CT scan slice; Slice index 229; Field of view 432x432 mm; Liver 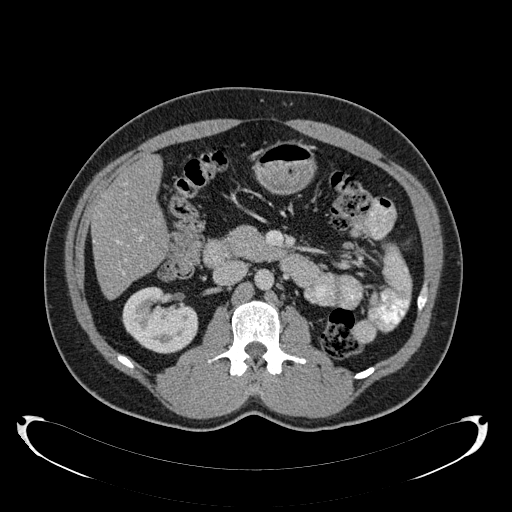 Kidney at left=123, top=287, right=197, bottom=358.
Liver at left=91, top=156, right=167, bottom=298.